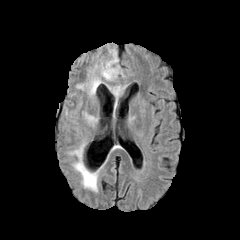
FLAIR magnetic resonance.
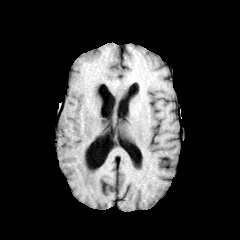
T1-weighted magnetic resonance of the same slice.
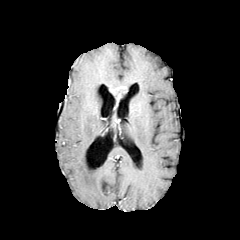
Post-contrast T1-weighted MR.
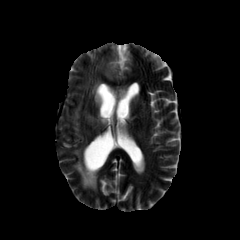
T2-weighted magnetic resonance of the same slice.
Edema: bounding box <bbox>112, 86, 126, 103</bbox>, <bbox>86, 114, 97, 122</bbox>, <bbox>70, 143, 98, 191</bbox>, <bbox>103, 50, 119, 80</bbox>, <bbox>88, 78, 101, 96</bbox>.